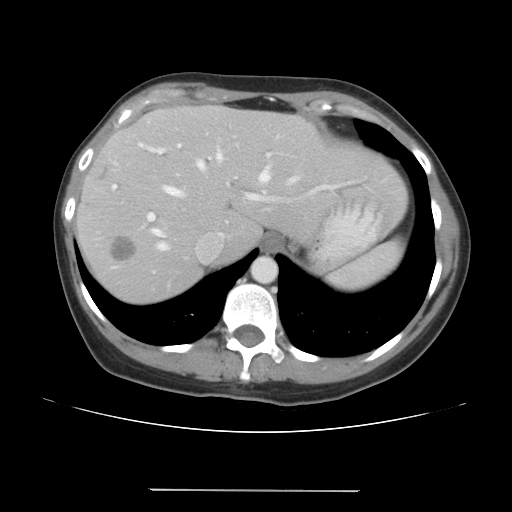 CT slice
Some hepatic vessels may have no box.
Annotated regions:
- liver tumor: bbox=[110, 239, 134, 257]
- hepatic vessel: bbox=[217, 157, 220, 159]; bbox=[198, 161, 203, 169]; bbox=[247, 168, 281, 200]; bbox=[156, 242, 167, 249]; bbox=[166, 187, 180, 195]; bbox=[288, 176, 298, 183]; bbox=[149, 214, 153, 219]; bbox=[316, 185, 335, 189]; bbox=[152, 228, 163, 236]